Computed tomography | Image size 512x512 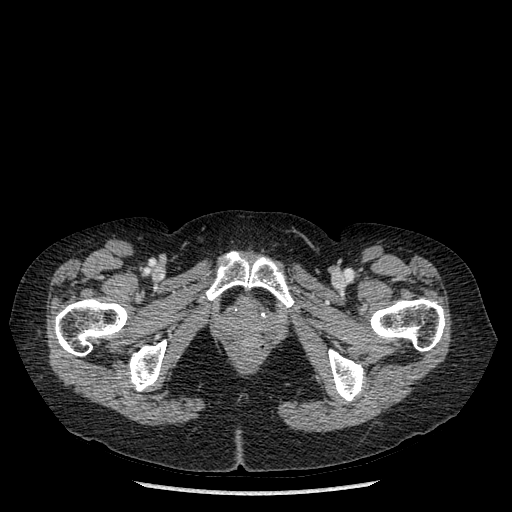 bone: box(128, 340, 166, 391); box(53, 298, 128, 356); box(328, 349, 364, 402); box(206, 251, 294, 307); box(370, 298, 445, 351)